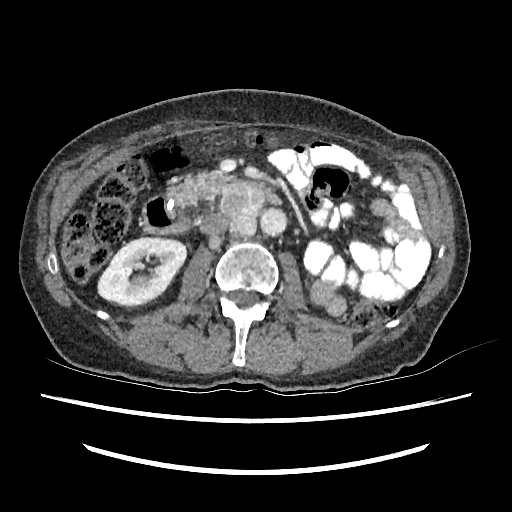 Abdomen. CT slice. Segmented structures:
• kidney: {"x1": 98, "y1": 238, "x2": 186, "y2": 304}